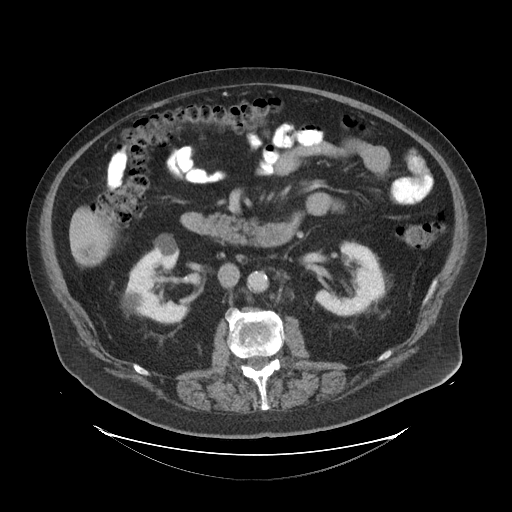 512x512. CT image.
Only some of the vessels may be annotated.
liver_tumor:
  - x1=79 y1=241 x2=99 y2=261